Head, 240x240 px
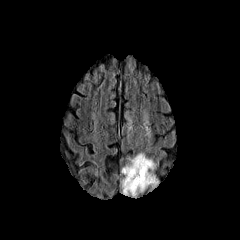
FLAIR magnetic resonance.
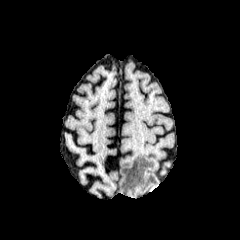
T1-weighted magnetic resonance.
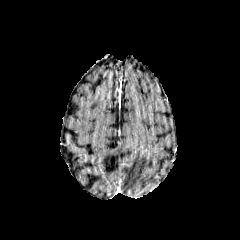
Post-contrast T1-weighted MRI.
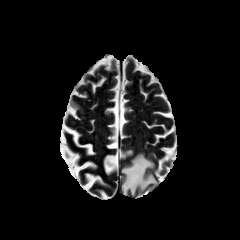
T2-weighted MRI.
edema: l=119, t=152, r=159, b=198